FLAIR MR image.
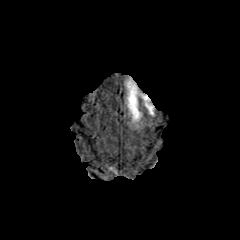
T1-weighted magnetic resonance.
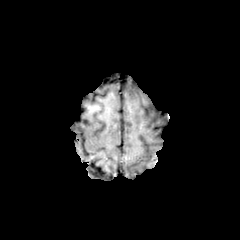
Post-contrast T1-weighted MRI.
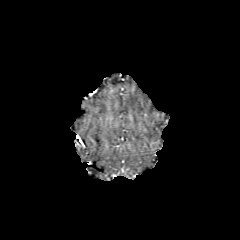
T2-weighted magnetic resonance.
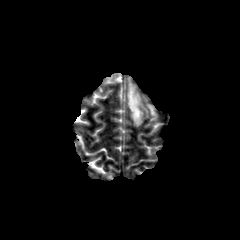
Brain | 240x240
Findings:
- edema: 146, 103, 153, 115; 127, 80, 140, 121